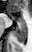 Medial temporal lobe. MRI slice.

2 anterior hippocampus regions appear at (9, 14, 14, 20), (16, 16, 24, 22). The posterior hippocampus lies within (14, 23, 27, 42).